Field of view 410 mm wide, 1.50 mm slice spacing; Slice index 139; Abdomen; CT slice
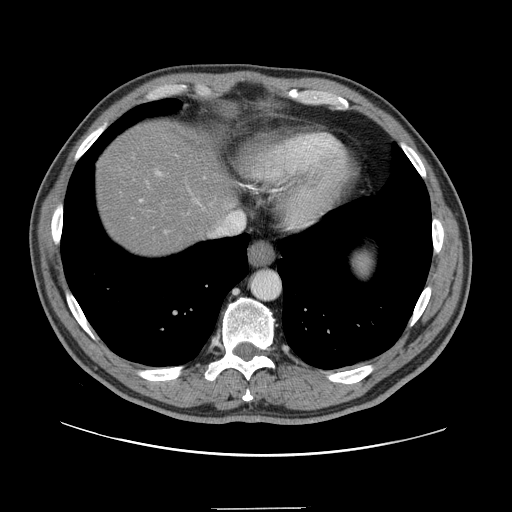

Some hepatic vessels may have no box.
<segmentation>
  <hepatic_vessel>229,214,232,217; 157,171,162,175</hepatic_vessel>
</segmentation>